Liver. CT slice.
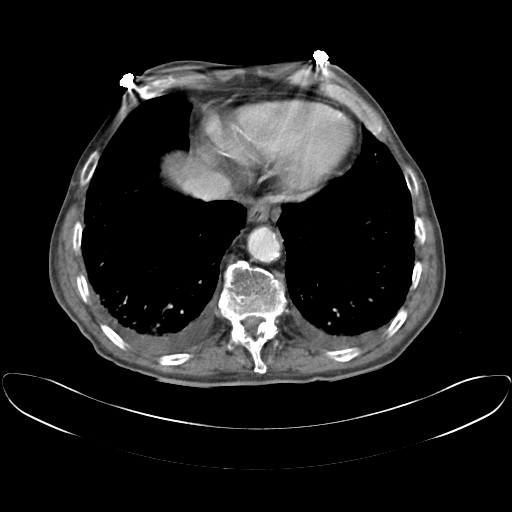

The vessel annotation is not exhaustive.
<segmentation>
  <hepatic_vessel><bbox>184, 180, 215, 198</bbox></hepatic_vessel>
</segmentation>